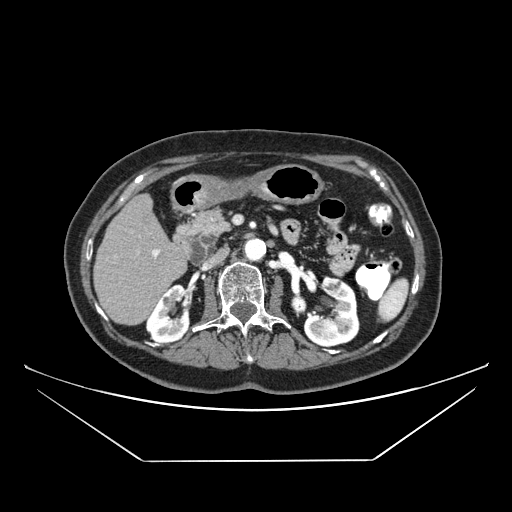
CT image; Abdomen

Pancreas — l=174, t=208, r=233, b=266.
Pancreatic tumor — l=189, t=231, r=216, b=264.